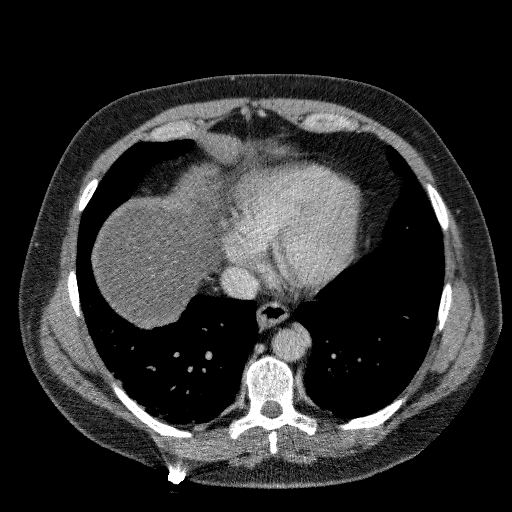
CT

Segmented structures:
- liver: bbox=[94, 168, 216, 326]